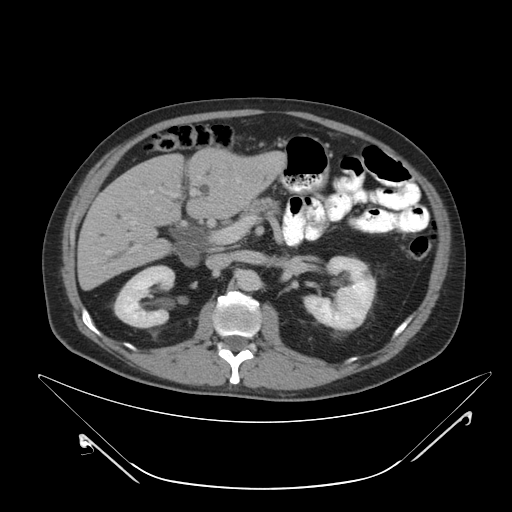 Computed tomography

Pancreas — {"x1": 243, "y1": 198, "x2": 277, "y2": 215}.